CT scan slice | Image width 458 mm
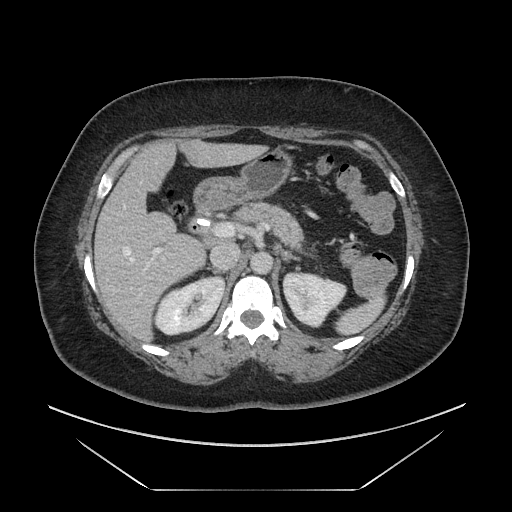 Pancreas at bbox(236, 203, 301, 247).